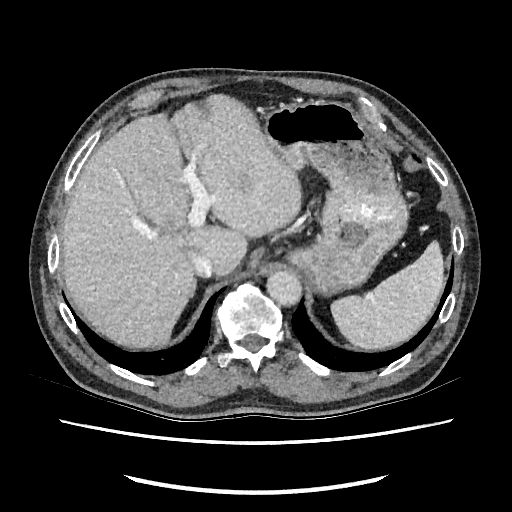
CT, 512x512
The liver is at (62,96,299,345).